CT image 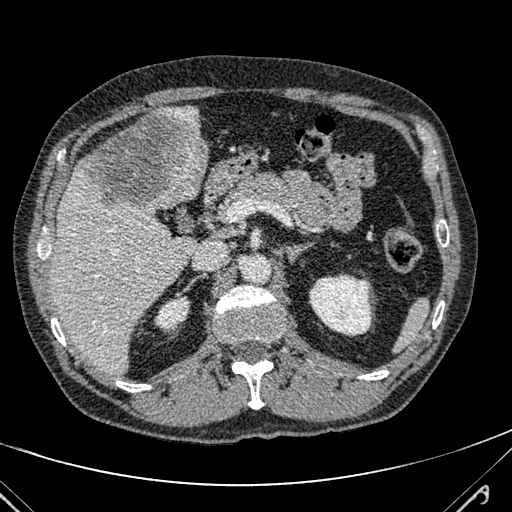

2 liver regions are located at 51, 164, 203, 372; 167, 106, 200, 135. The focal liver lesion is at 78, 109, 207, 206.